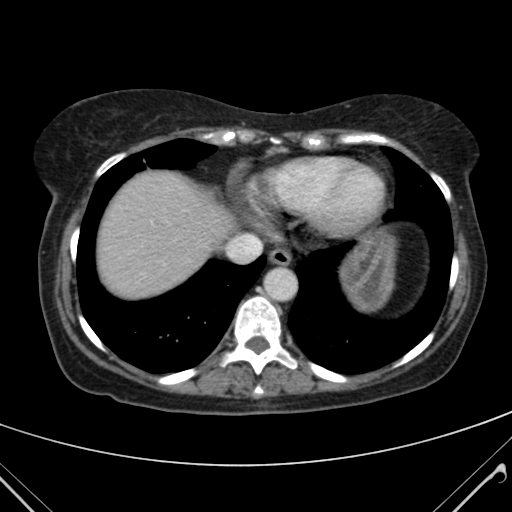 CT image

liver: [x1=97, y1=171, x2=239, y2=299]